CT image; Slice 486/871; Liver; Image width 380 mm

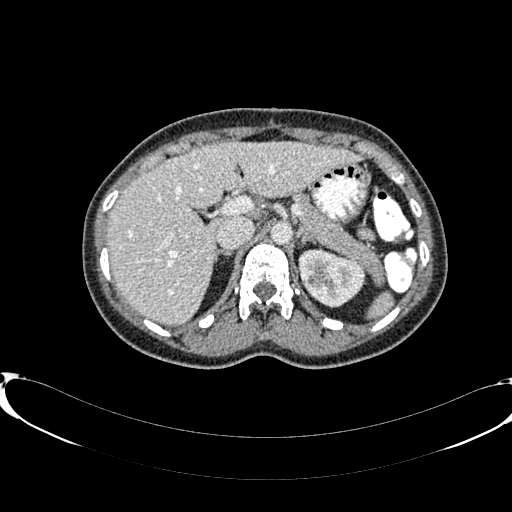 The kidney lies within [300, 251, 363, 305]. 2 liver regions are bounded by [106, 142, 363, 324], [251, 208, 260, 217].